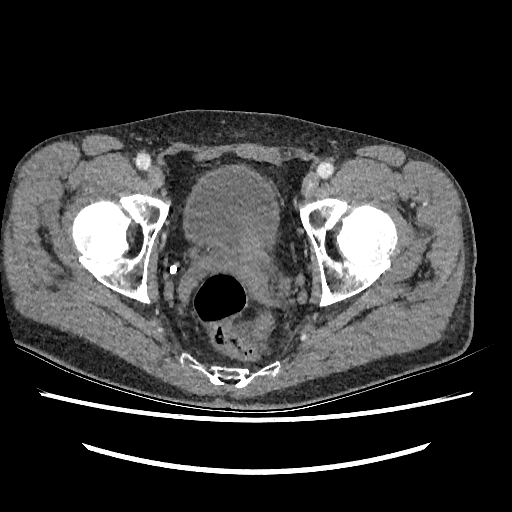

CT; Lower abdomen
urinary_bladder:
  - l=183, t=170, r=276, b=249